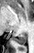 Magnetic resonance | Medial temporal lobe
The posterior hippocampus lies within box(13, 33, 27, 44).